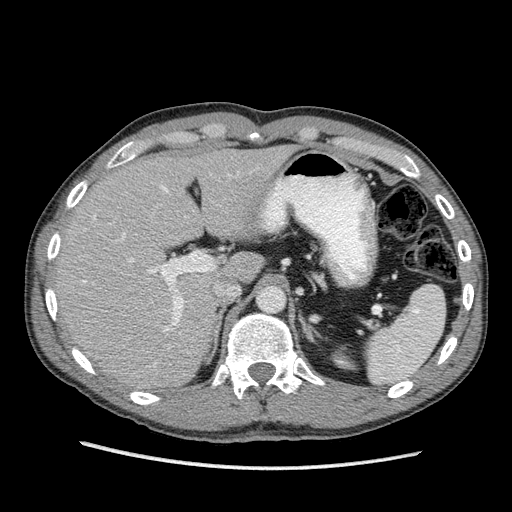

Abdomen, Computed tomography
The liver lies within rect(51, 144, 299, 392).